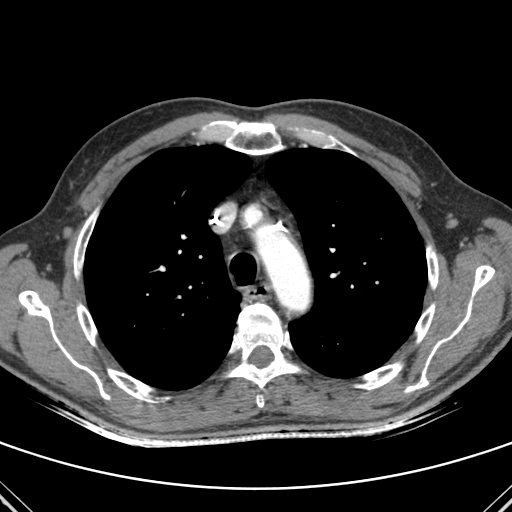
CT, 512x512 px
2 lung regions are bounded by {"x1": 84, "y1": 145, "x2": 251, "y2": 390}, {"x1": 267, "y1": 148, "x2": 427, "y2": 377}. 11 bone regions are bounded by {"x1": 18, "y1": 290, "x2": 110, "y2": 399}, {"x1": 202, "y1": 120, "x2": 283, "y2": 154}, {"x1": 107, "y1": 368, "x2": 152, "y2": 401}, {"x1": 426, "y1": 245, "x2": 438, "y2": 289}, {"x1": 325, "y1": 137, "x2": 337, "y2": 147}, {"x1": 415, "y1": 303, "x2": 434, "y2": 342}, {"x1": 404, "y1": 265, "x2": 494, "y2": 392}, {"x1": 356, "y1": 362, "x2": 402, "y2": 389}, {"x1": 77, "y1": 303, "x2": 96, "y2": 346}, {"x1": 226, "y1": 303, "x2": 300, "y2": 407}, {"x1": 73, "y1": 208, "x2": 97, "y2": 277}.